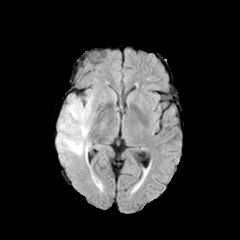
FLAIR MR image.
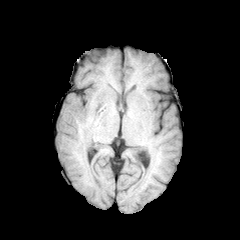
T1-weighted MRI.
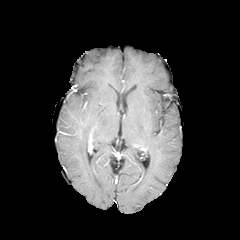
Post-contrast T1-weighted MR of the same slice.
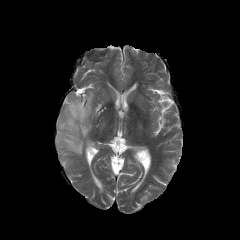
T2-weighted MRI.
240x240 px
edema: left=56, top=90, right=95, bottom=166